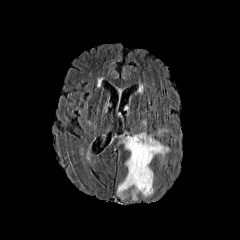
FLAIR MRI.
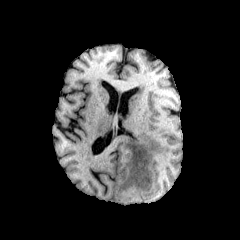
T1-weighted MR image.
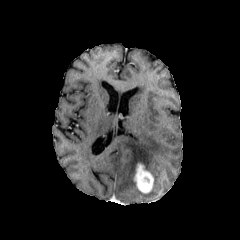
Same slice, post-contrast T1-weighted magnetic resonance.
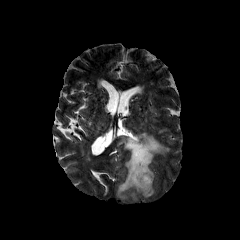
Same slice, T2-weighted MR.
240x240.
Segmented structures:
* enhancing tumor: 133, 163, 153, 193
* edema: 157, 128, 170, 137; 116, 131, 169, 201